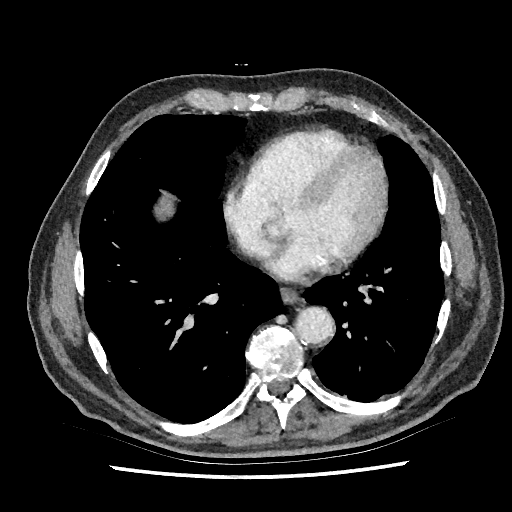
Image size 512x512 | Computed tomography

Liver: bounding box region(160, 203, 169, 213).